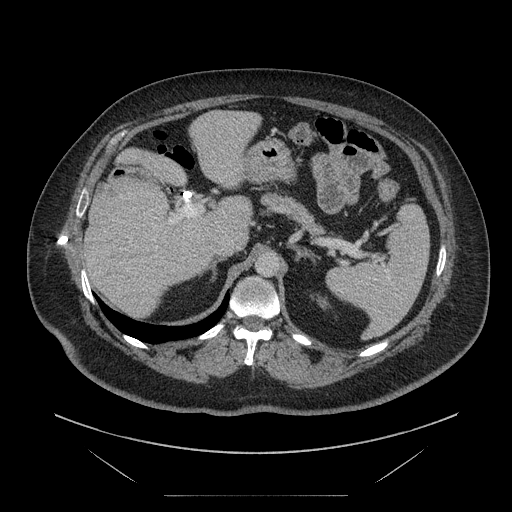
CT scan slice
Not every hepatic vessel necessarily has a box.
Hepatic vessel at 168:200:203:224.